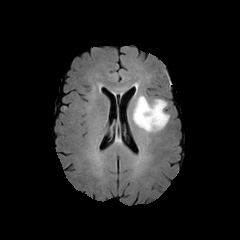
FLAIR MRI.
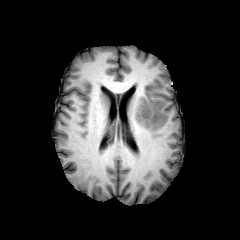
Same slice, T1-weighted MR.
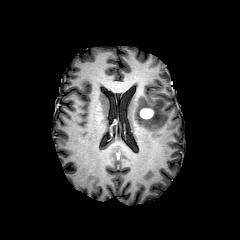
Post-contrast T1-weighted MR.
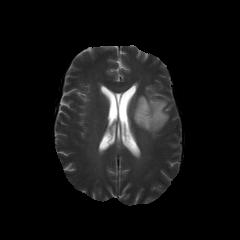
T2-weighted magnetic resonance.
Brain
Enhancing tumor — 139, 107, 154, 119.
Edema — 132, 95, 169, 134.